Computed tomography.

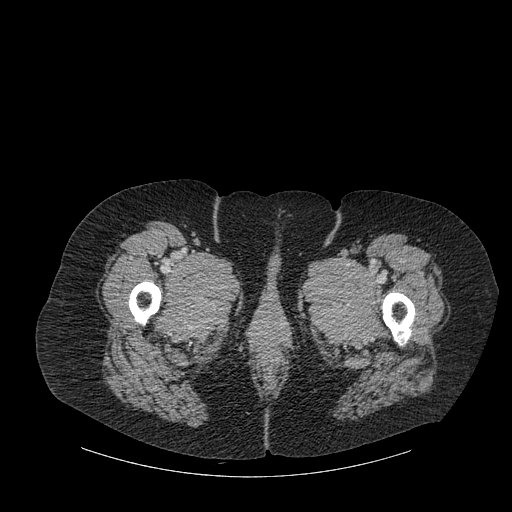
Segmented structures:
* bone: (129,281,160,324), (382,292,414,345)